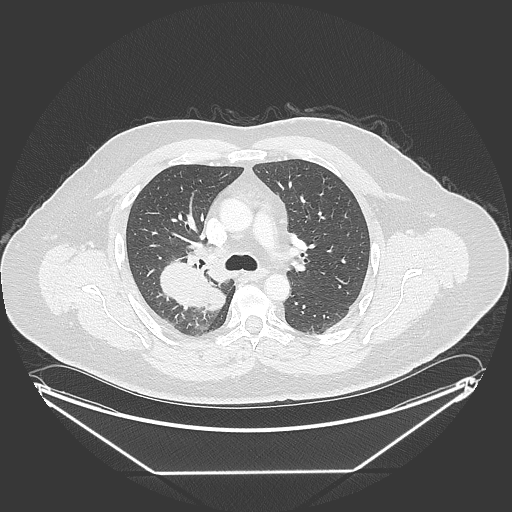

CT slice; Image size 512x512; Lung
The lung tumor is bounded by {"x1": 161, "y1": 243, "x2": 228, "y2": 309}.